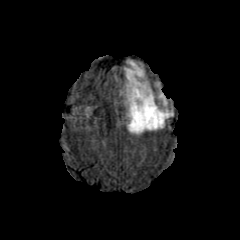
FLAIR MRI.
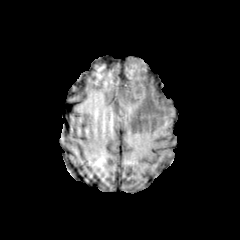
Same slice, T1-weighted magnetic resonance.
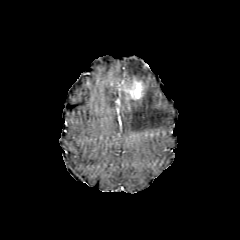
Post-contrast T1-weighted MR of the same slice.
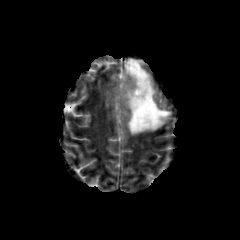
T2-weighted MR.
enhancing_tumor:
  - [121,80,143,99]
edema:
  - [124,60,173,134]
  - [158,94,167,106]